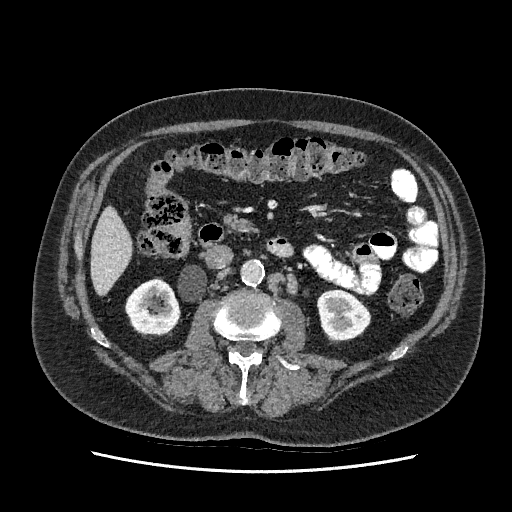
512x512. Abdomen. Computed tomography. Liver: 92 207 131 294.
Kidney: 126 280 179 333, 318 290 369 339.